FLAIR MR.
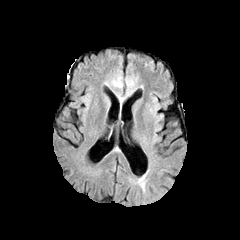
T1-weighted magnetic resonance.
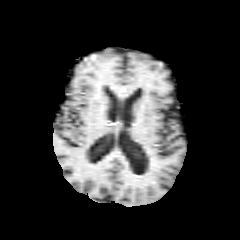
Post-contrast T1-weighted MR image.
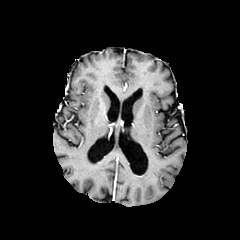
T2-weighted MR image.
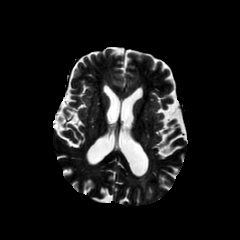
Edema — 138, 174, 146, 189.